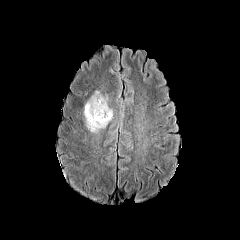
FLAIR MR image.
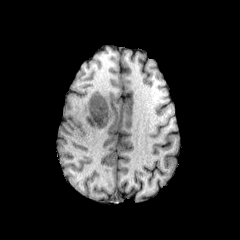
Same slice, T1-weighted MR.
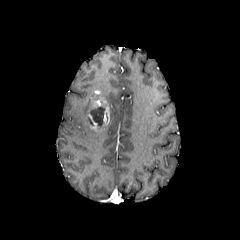
Post-contrast T1-weighted MR.
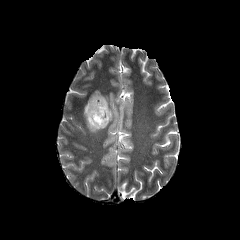
T2-weighted MR image of the same slice.
Head
<segmentation>
  <enhancing_tumor>x1=90 y1=96 x2=106 y2=107, x1=103 y1=106 x2=109 y2=124</enhancing_tumor>
  <non-enhancing_tumor_core>x1=91 y1=93 x2=106 y2=100, x1=88 y1=103 x2=108 y2=126</non-enhancing_tumor_core>
  <edema>x1=84 y1=99 x2=90 y2=129</edema>
</segmentation>